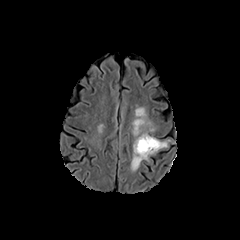
FLAIR MR.
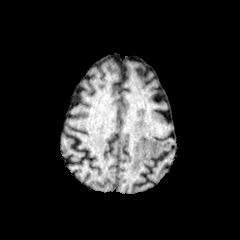
T1-weighted magnetic resonance of the same slice.
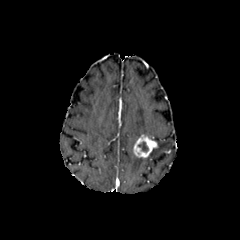
Post-contrast T1-weighted MR image.
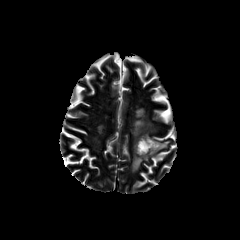
T2-weighted MR image.
Brain
Non-enhancing tumor core: bounding box left=138, top=141, right=148, bottom=152.
Enhancing tumor: bounding box left=133, top=134, right=157, bottom=158.
Edema: bounding box left=130, top=139, right=171, bottom=172; left=131, top=108, right=154, bottom=143.